Slice 9/38; Liver; CT image
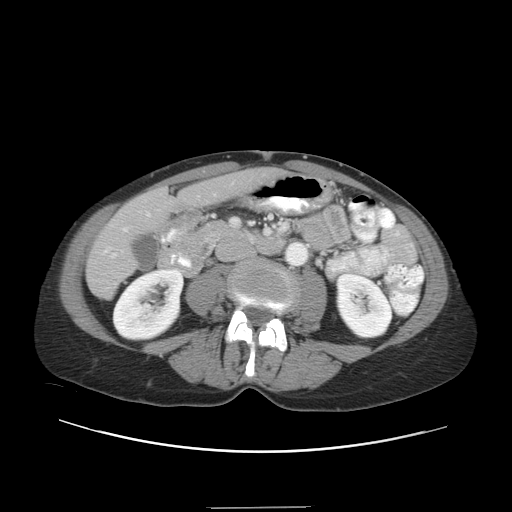
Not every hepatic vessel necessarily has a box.
4 hepatic vessel regions are bounded by bbox=[104, 247, 110, 252]; bbox=[111, 253, 115, 256]; bbox=[123, 227, 127, 231]; bbox=[146, 213, 149, 216].